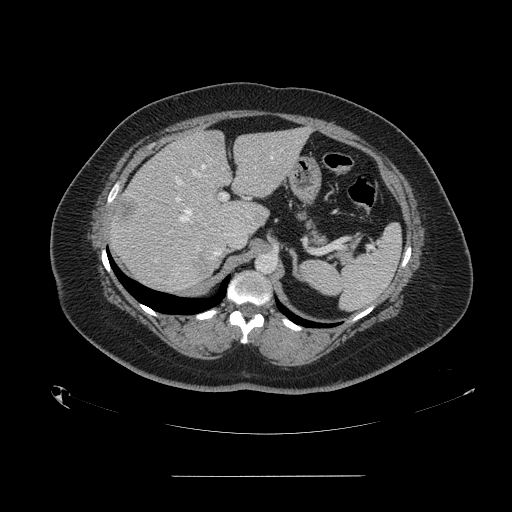 Computed tomography, 512x512
Spleen = (301, 223, 401, 310).